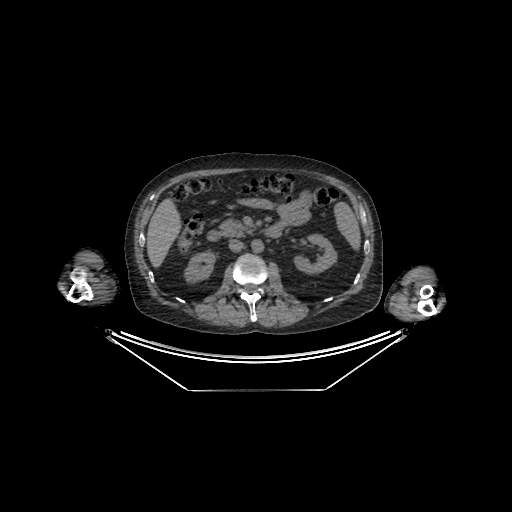
512x512 px. Computed tomography. 2 kidney regions are bounded by [x1=294, y1=234, x2=337, y2=274], [x1=184, y1=250, x2=216, y2=283]. The liver lies within [x1=147, y1=199, x2=180, y2=266].